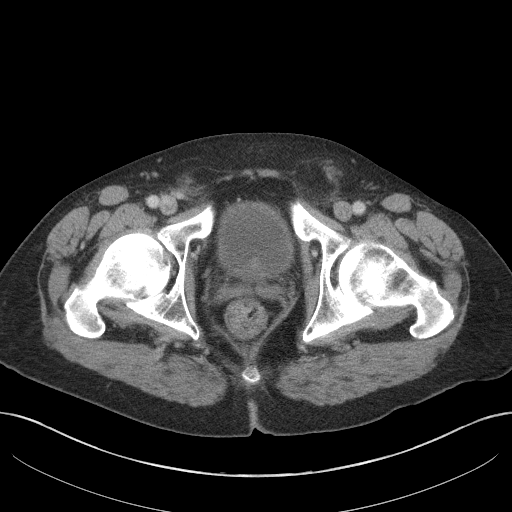 CT image; Lower abdomen; 512x512 px
Segmented structures:
* urinary bladder: box(215, 205, 294, 292)